CT slice, Slice 76 of 142

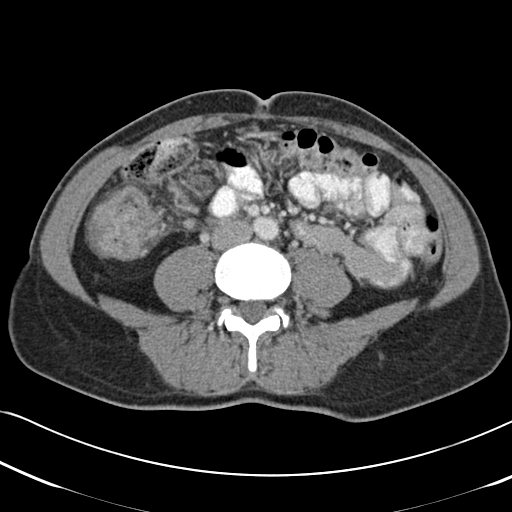
colon tumor: bbox(86, 187, 162, 261)